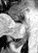
Medial temporal lobe; 38x53 px; Magnetic resonance

The posterior hippocampus is bounded by (13,36,26,47). The anterior hippocampus is at (10,14,18,20).